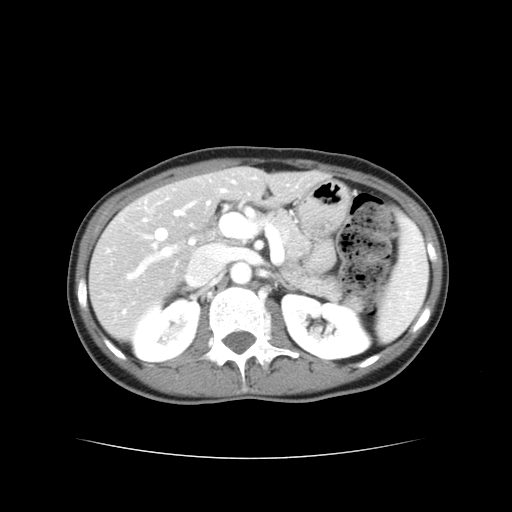

Liver. CT image.
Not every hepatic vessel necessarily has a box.
Hepatic vessel: <bbox>223, 190, 225, 192</bbox>, <bbox>163, 248, 170, 255</bbox>, <bbox>156, 230, 166, 239</bbox>, <bbox>175, 211, 183, 215</bbox>.